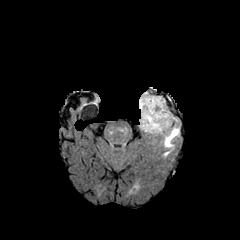
FLAIR MR.
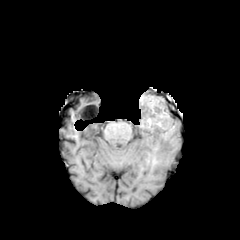
T1-weighted MR image.
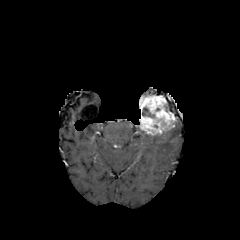
Post-contrast T1-weighted magnetic resonance.
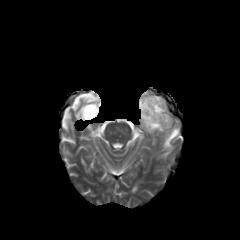
T2-weighted MR image.
The enhancing tumor is at <bbox>139, 93, 177, 132</bbox>. The edema is bounded by <bbox>161, 124, 179, 157</bbox>.